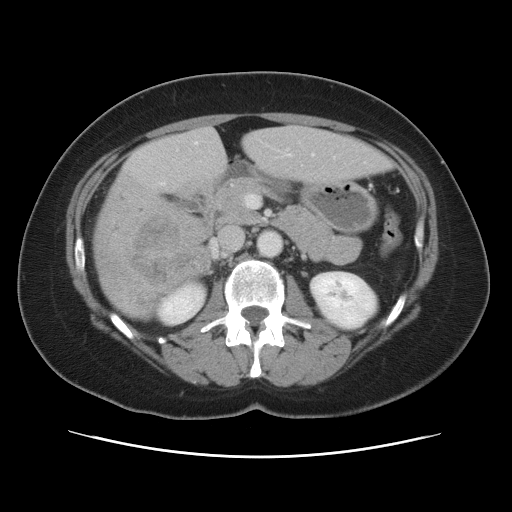

Computed tomography | 512x512 px
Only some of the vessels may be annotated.
<segmentation>
  <liver_tumor>{"x1": 127, "y1": 210, "x2": 185, "y2": 288}</liver_tumor>
  <hepatic_vessel>{"x1": 312, "y1": 153, "x2": 313, "y2": 155}, {"x1": 284, "y1": 149, "x2": 290, "y2": 155}</hepatic_vessel>
</segmentation>